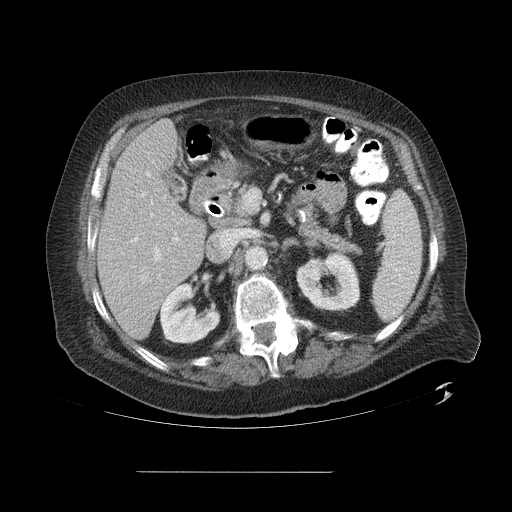
CT scan slice | Abdomen
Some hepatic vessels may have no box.
Hepatic vessel at 147:173:149:176, 141:267:145:270, 140:191:145:196, 168:248:169:249, 163:196:164:198, 132:237:138:241, 144:242:145:244, 172:233:177:243, 154:247:160:260, 151:214:152:215, 157:274:160:277.